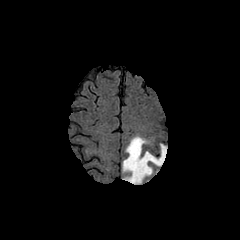
FLAIR MR.
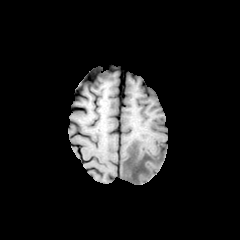
T1-weighted magnetic resonance of the same slice.
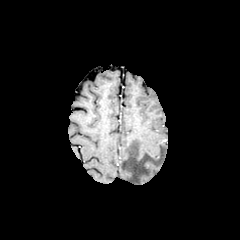
Post-contrast T1-weighted MRI of the same slice.
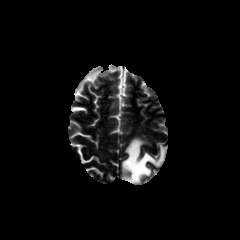
T2-weighted MRI.
Head.
• edema: rect(122, 136, 167, 184)